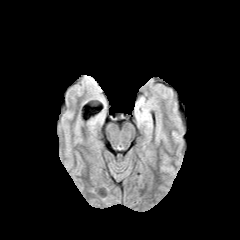
FLAIR magnetic resonance.
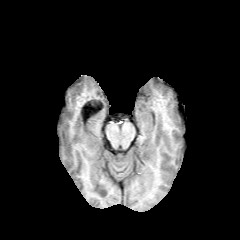
T1-weighted MRI of the same slice.
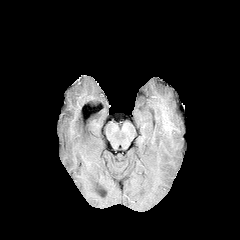
Post-contrast T1-weighted MRI.
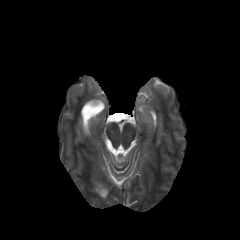
T2-weighted MRI of the same slice.
Head
The edema is bounded by l=136, t=95, r=146, b=106.